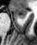 Magnetic resonance. Medial temporal lobe. 37x45 px.

anterior_hippocampus:
  - (x1=12, y1=6, x2=27, y2=18)